Computed tomography, Slice 61/99

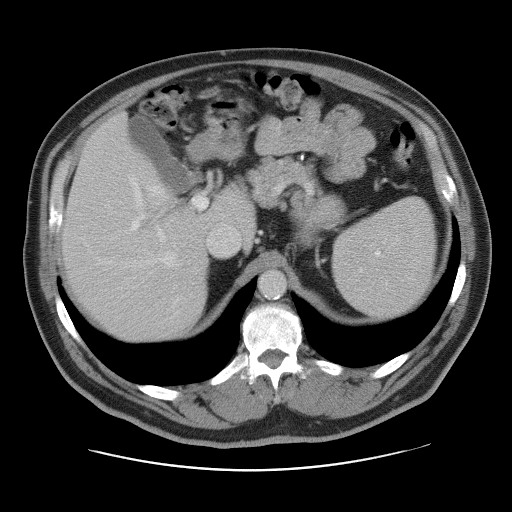
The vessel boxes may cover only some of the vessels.
Annotated regions:
• hepatic vessel: 148,184,163,194; 159,253,173,266; 206,227,239,254; 124,214,144,231; 192,196,207,209; 156,227,163,240; 130,177,142,208